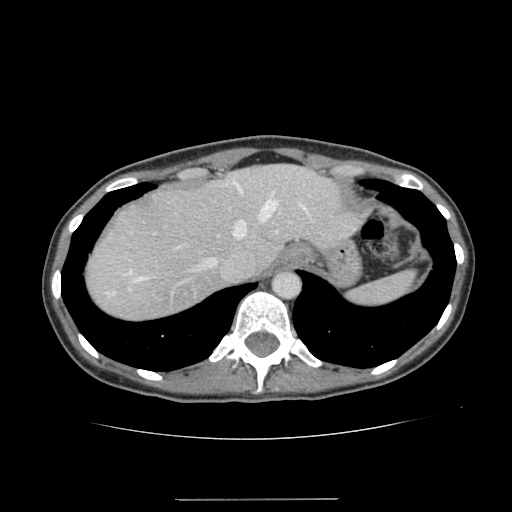 Image size 512x512, CT scan slice

The liver appears at (x1=85, y1=165, x2=364, y2=322).